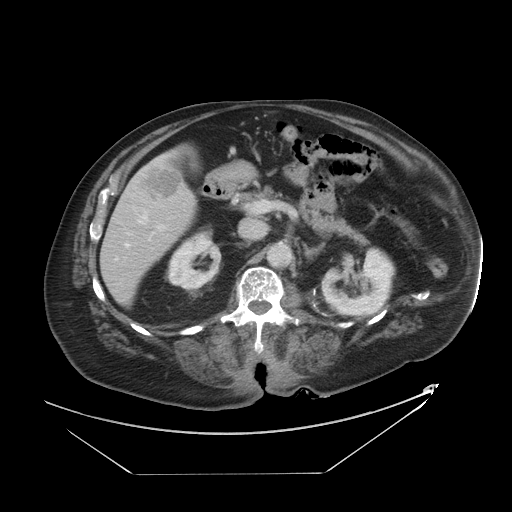

Computed tomography

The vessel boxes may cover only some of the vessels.
{"hepatic_vessel": ["159:225:165:231"], "liver_tumor": ["138:163:181:203"]}